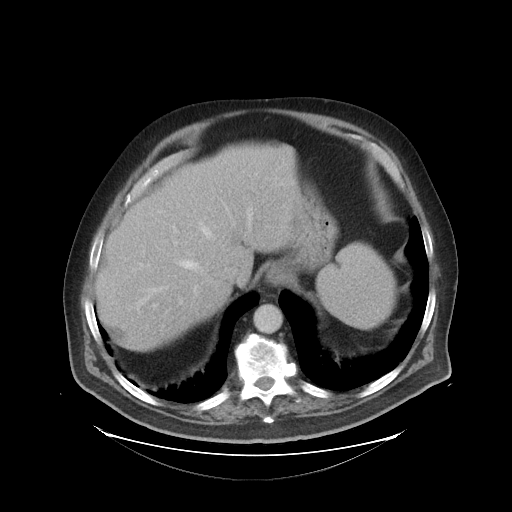
CT | 512x512

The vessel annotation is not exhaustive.
<segmentation>
  <hepatic_vessel>166:310:167:312, 175:259:197:268, 162:325:163:327, 247:207:252:229, 257:163:259:165, 180:299:182:303, 175:242:176:244, 225:206:231:217, 148:288:161:292, 275:177:277:181, 255:172:257:175, 198:221:212:237</hepatic_vessel>
</segmentation>